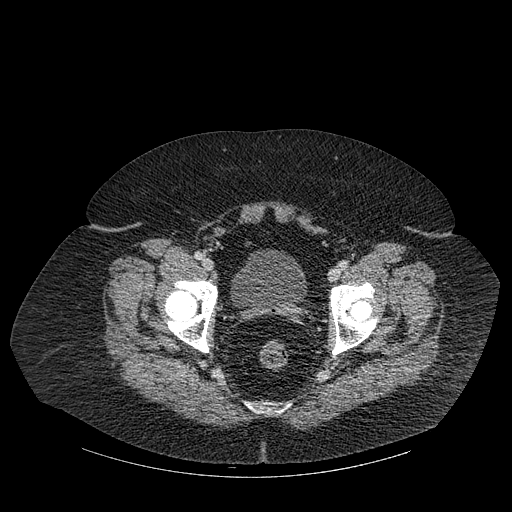
512x512; CT; Lower abdomen
3 bone regions are bounded by left=330, top=282, right=377, bottom=355; left=245, top=403, right=290, bottom=413; left=165, top=280, right=217, bottom=352. The urinary bladder is located at left=231, top=249, right=307, bottom=319.